CT scan slice, Liver, Slice 303 of 654
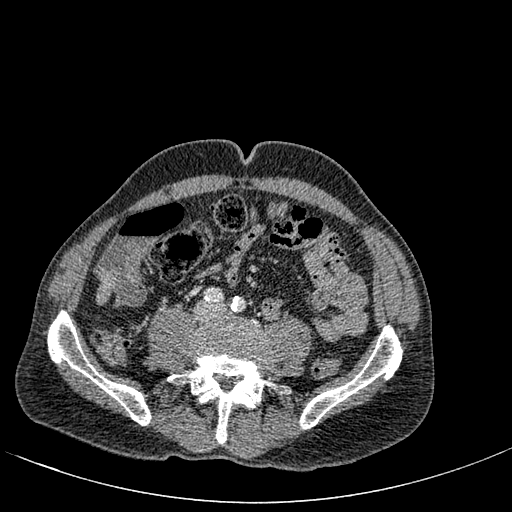

liver:
  - [97,274,111,304]